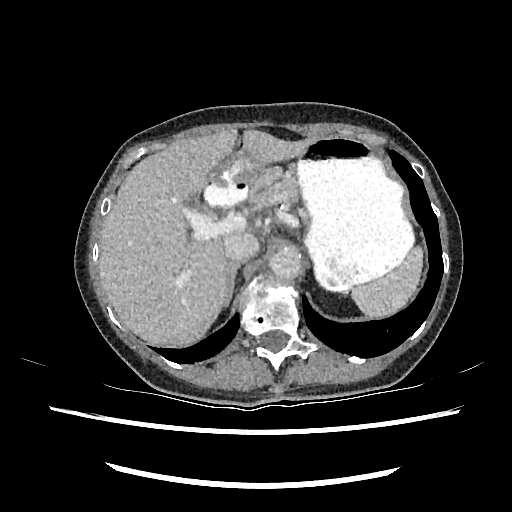

Computed tomography. 512x512. 3 liver regions are bounded by x1=272 y1=168 x2=280 y2=177, x1=245 y1=131 x2=309 y2=161, x1=101 y1=130 x2=237 y2=344.